Slice 91 of 871; Lower abdomen; CT

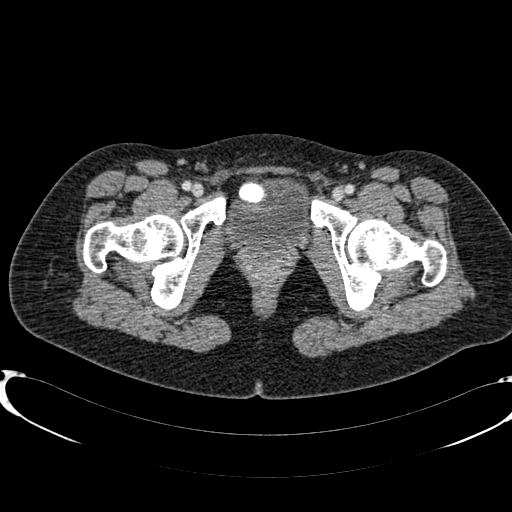 urinary bladder: [225, 177, 313, 251]